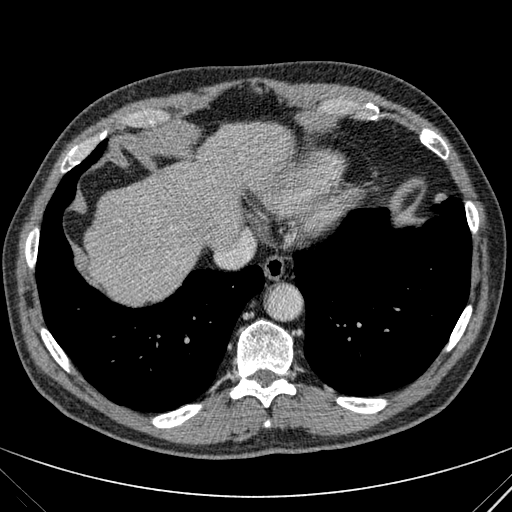

Computed tomography
Liver: bounding box {"x1": 85, "y1": 123, "x2": 291, "y2": 302}.